FLAIR MR.
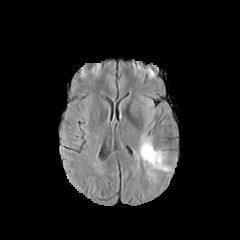
T1-weighted magnetic resonance.
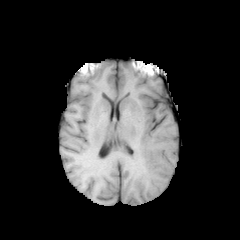
Post-contrast T1-weighted magnetic resonance.
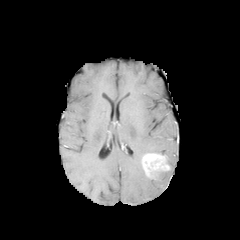
T2-weighted MR image.
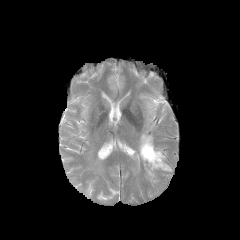
Segmented structures:
* edema: [131,131,167,169]
* enhancing tumor: [140,148,171,177]